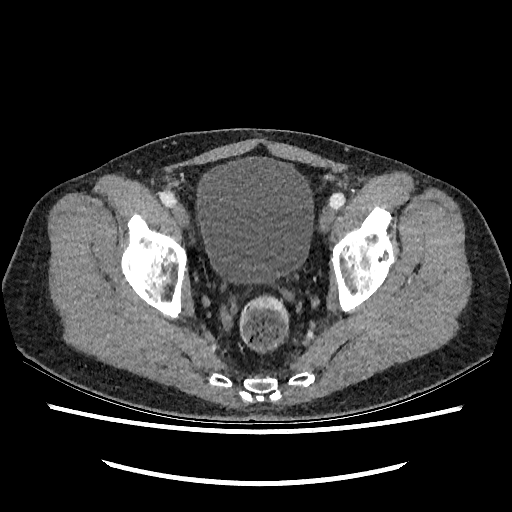

Computed tomography

Annotated regions:
• urinary bladder: box=[196, 156, 314, 285]